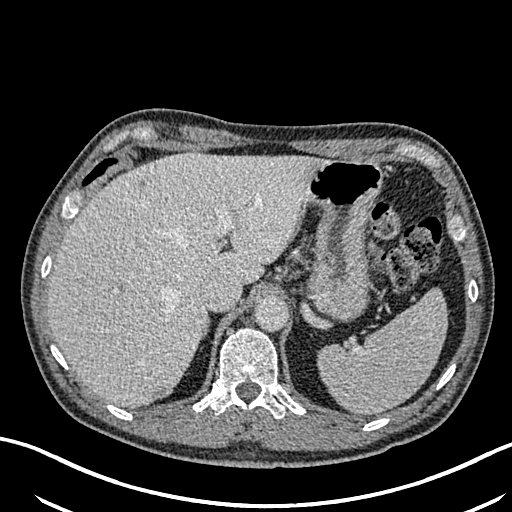

Computed tomography
The liver is located at bbox(48, 154, 327, 407). 3 hepatic lesion regions are located at bbox(151, 386, 172, 400); bbox(116, 279, 127, 294); bbox(133, 179, 146, 191).